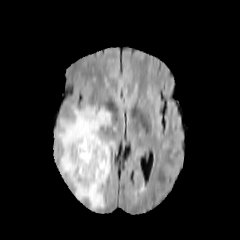
FLAIR MR image.
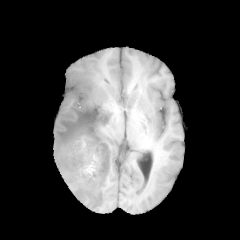
T1-weighted MRI.
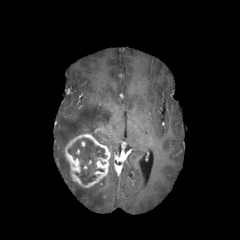
Same slice, post-contrast T1-weighted MR image.
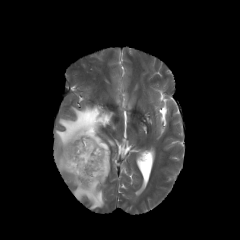
T2-weighted MRI.
Brain
Findings:
- non-enhancing tumor core: 68 138 105 185
- enhancing tumor: 65 133 110 187
- edema: 55 104 113 209